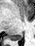

Hippocampus; MRI

posterior_hippocampus:
  - rect(10, 33, 23, 40)